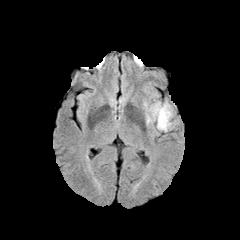
FLAIR MR image.
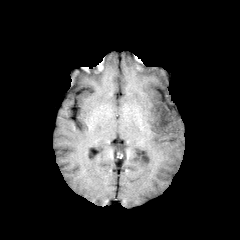
T1-weighted MR.
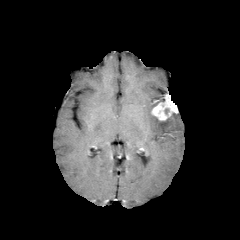
Post-contrast T1-weighted MR image of the same slice.
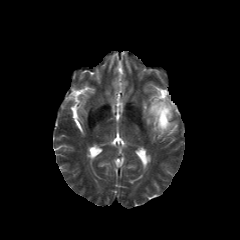
T2-weighted MRI.
240x240
Edema: 153:116:177:132.
Enhancing tumor: 151:95:177:121.